Slice index 80 | Brain
FLAIR MRI.
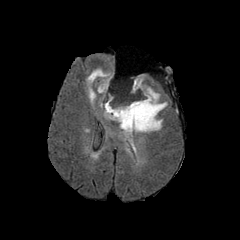
T1-weighted MR image.
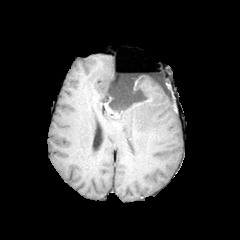
Post-contrast T1-weighted MR.
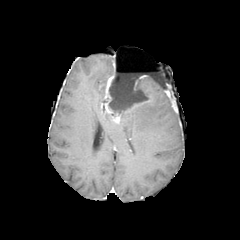
T2-weighted MR image.
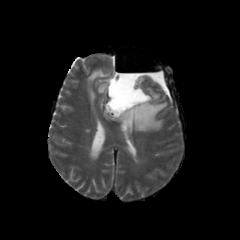
The enhancing tumor is bounded by 105,76,112,92. 2 edema regions are bounded by 118,76,167,150; 87,69,111,106. The non-enhancing tumor core is at 104,78,147,122.